Slice index 114
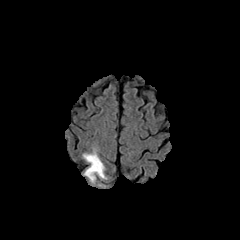
FLAIR MRI.
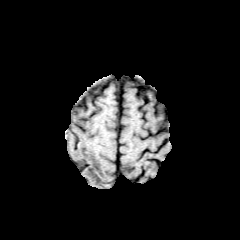
T1-weighted magnetic resonance of the same slice.
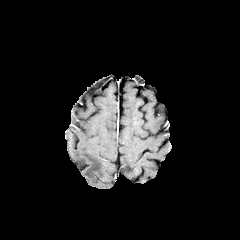
Post-contrast T1-weighted MR.
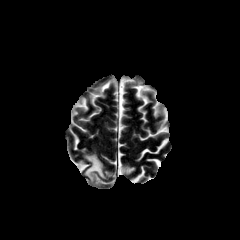
Same slice, T2-weighted magnetic resonance.
Edema at left=82, top=149, right=109, bottom=184.